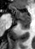

MR, Hippocampus, 35x49

anterior_hippocampus:
  - (13,7,30,20)
posterior_hippocampus:
  - (17,21,30,28)